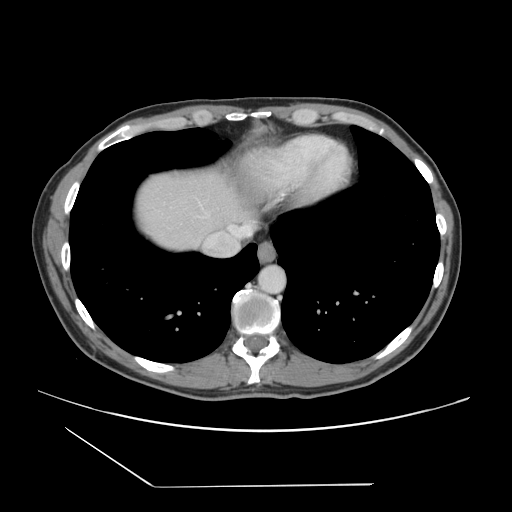 Computed tomography
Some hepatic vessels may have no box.
3 hepatic vessel regions are located at [200, 213, 209, 217], [200, 204, 202, 208], [227, 223, 252, 236].